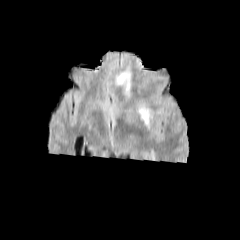
FLAIR MRI.
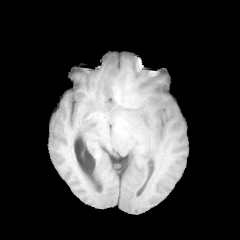
T1-weighted MRI.
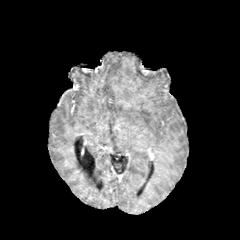
Same slice, post-contrast T1-weighted magnetic resonance.
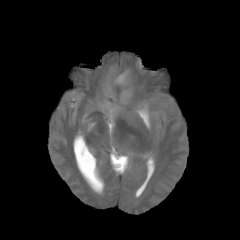
T2-weighted MR.
240x240; Head
- edema: x1=117 y1=71 x2=129 y2=80, x1=138 y1=103 x2=148 y2=124